Head. Slice 128/155.
FLAIR MR image.
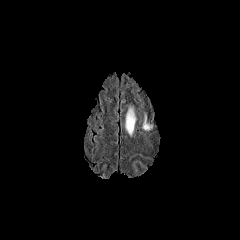
T1-weighted MRI.
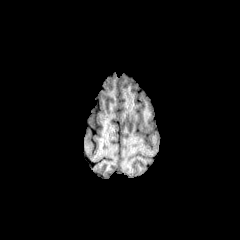
Post-contrast T1-weighted magnetic resonance.
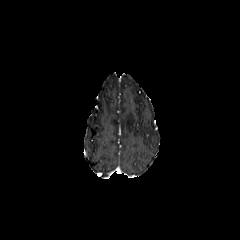
T2-weighted MR.
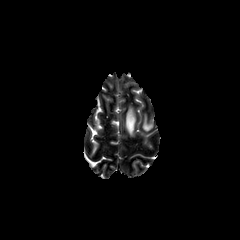
The edema is bounded by left=125, top=108, right=135, bottom=133.